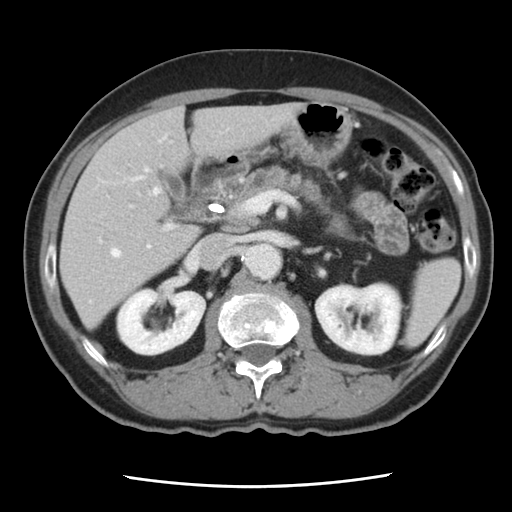

CT slice; 512x512

The pancreatic tumor lies within box(227, 203, 260, 226). The pancreas is located at box(229, 167, 361, 241).